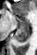 MRI. Posterior hippocampus = left=15, top=23, right=28, bottom=42.
Anterior hippocampus = left=19, top=18, right=28, bottom=22.